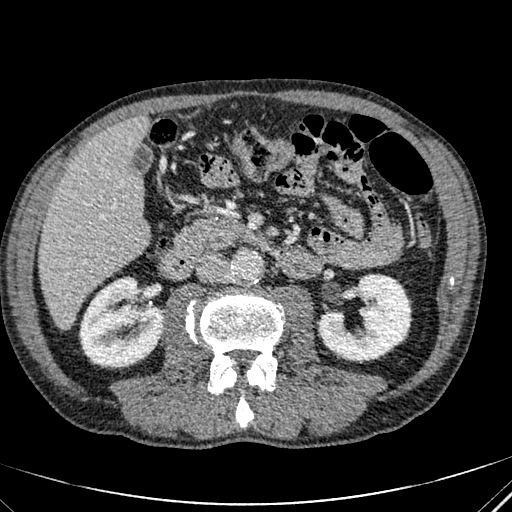 Abdomen | CT image
The liver lies within [39, 116, 148, 329]. 2 kidney regions appear at [81, 278, 162, 366], [320, 275, 409, 359].